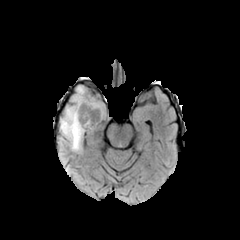
FLAIR MR.
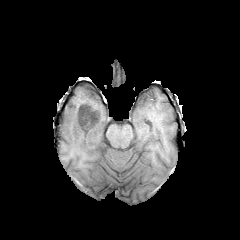
T1-weighted MR.
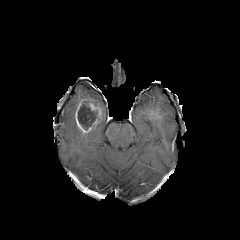
Post-contrast T1-weighted magnetic resonance.
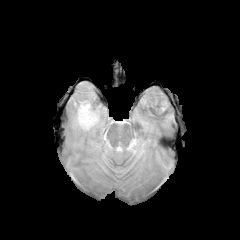
Same slice, T2-weighted magnetic resonance.
Head
Segmented structures:
- edema: (x1=61, y1=87, x2=106, y2=153)
- enhancing tumor: (x1=75, y1=110, x2=85, y2=131)
- non-enhancing tumor core: (x1=76, y1=102, x2=101, y2=131)